Image size 240x240 | Head
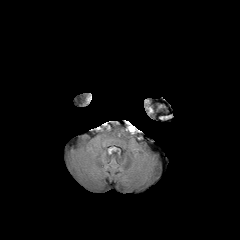
FLAIR MR.
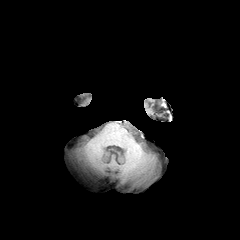
T1-weighted magnetic resonance.
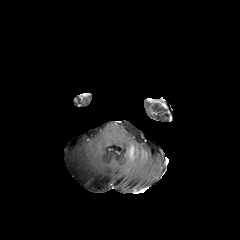
Post-contrast T1-weighted MR image.
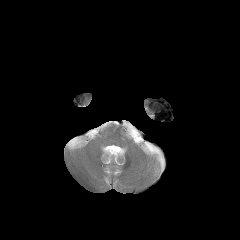
T2-weighted MR image.
Edema = [x1=104, y1=145, x2=118, y2=157], [x1=125, y1=124, x2=137, y2=138].